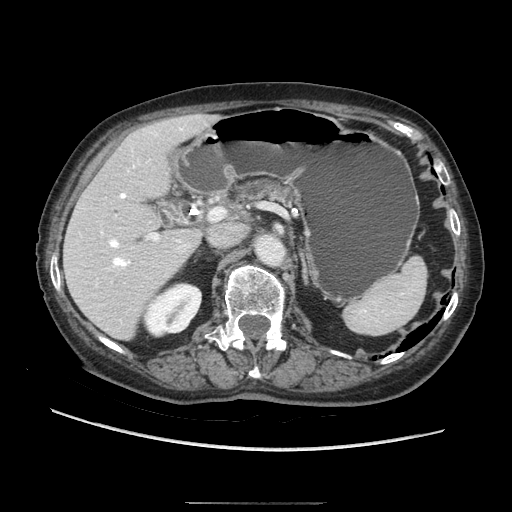

CT scan slice
- pancreas: x1=232 y1=179 x2=296 y2=205